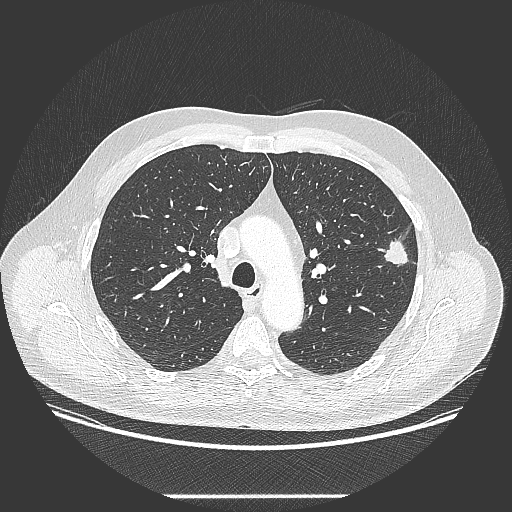 CT; Image size 512x512; Lung
Lung tumor = [x1=383, y1=239, x2=409, y2=267].